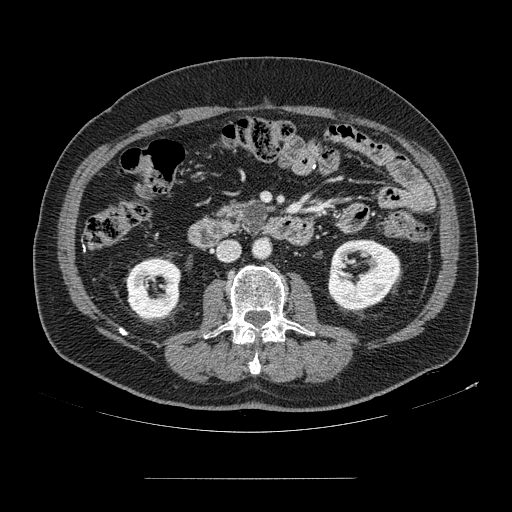
512x512 | Computed tomography
pancreatic tumor: 242,203,265,232 | pancreas: 219,198,267,234